FLAIR MRI.
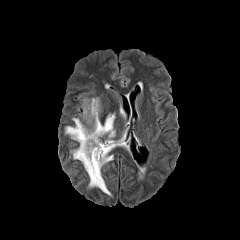
T1-weighted MR.
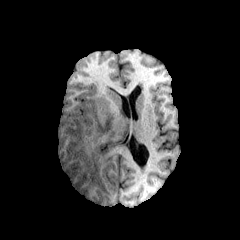
Post-contrast T1-weighted MR image.
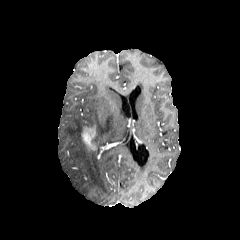
T2-weighted MR image.
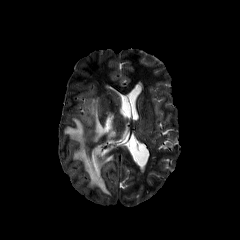
enhancing_tumor:
  - box(81, 125, 98, 152)
edema:
  - box(65, 118, 115, 196)
  - box(81, 97, 118, 146)